Field of view 430 mm wide, 2.50 mm slice spacing. Image size 512x512. CT image. 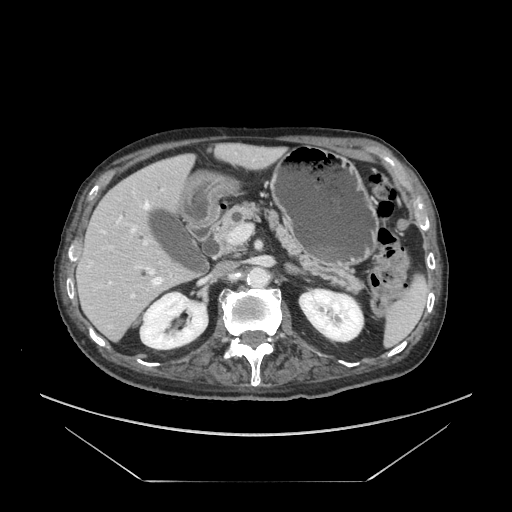 Pancreas: bounding box x1=217 y1=204 x2=256 y2=238, x1=268 y1=212 x2=360 y2=292.